Brain.
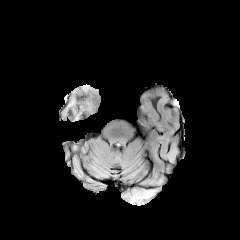
FLAIR magnetic resonance.
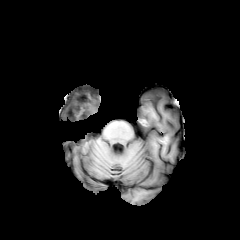
T1-weighted MR.
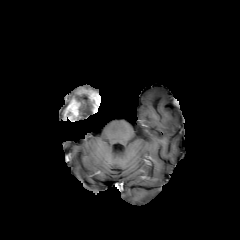
Same slice, post-contrast T1-weighted magnetic resonance.
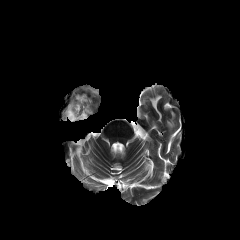
T2-weighted MRI.
enhancing_tumor:
  - 64, 102, 80, 119
non-enhancing_tumor_core:
  - 71, 92, 97, 117